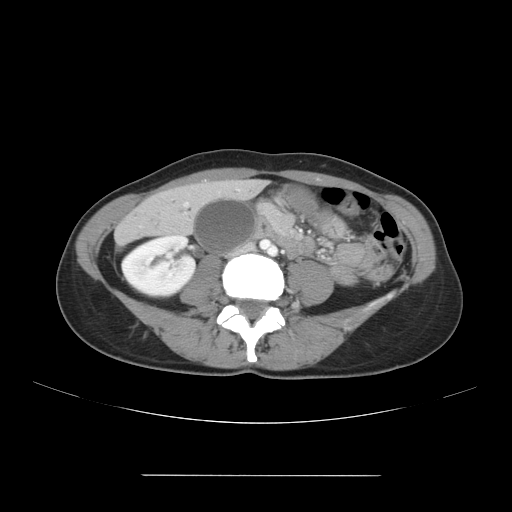
Image size 512x512 | CT scan slice

<segmentation>
  <pancreas>[258, 202, 294, 235]</pancreas>
</segmentation>